CT; Slice 72 of 816; Pelvis
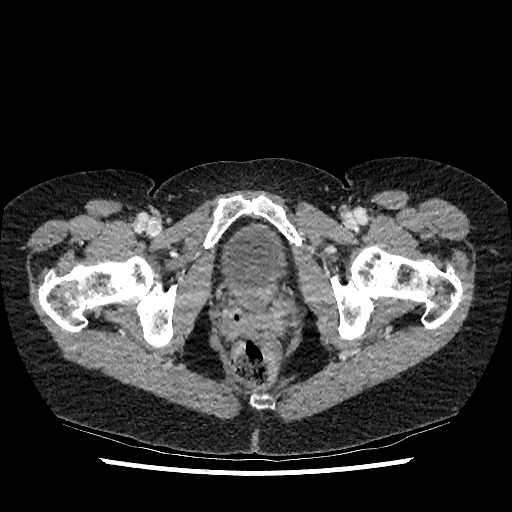
urinary bladder: box=[216, 217, 290, 290]